Slice index 66 | Brain
FLAIR MR image.
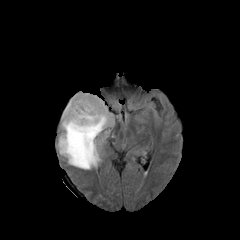
T1-weighted MR.
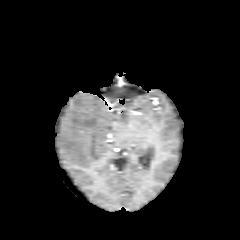
Post-contrast T1-weighted MRI.
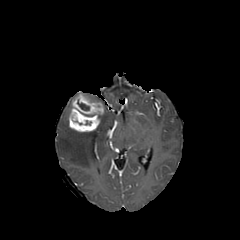
T2-weighted MR image.
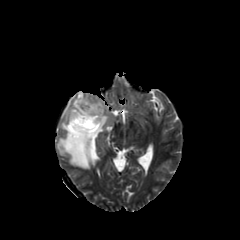
{"edema": ["bbox(58, 107, 113, 169)"], "non-enhancing_tumor_core": ["bbox(77, 102, 89, 110)"], "enhancing_tumor": ["bbox(66, 92, 104, 131)"]}